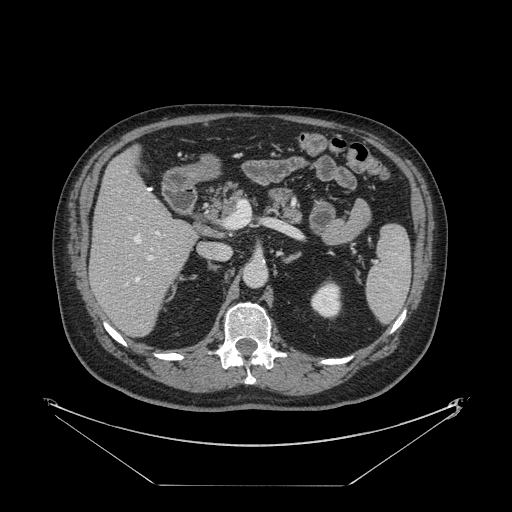
CT. 512x512 px. Liver.

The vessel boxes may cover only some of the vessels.
• hepatic vessel: l=129, t=217, r=130, b=219; l=147, t=255, r=152, b=259; l=155, t=231, r=158, b=234